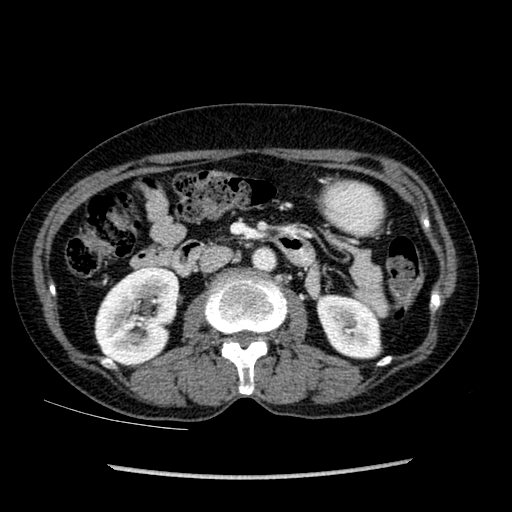

CT image
Kidney = 318:296:379:356, 96:267:177:364.